CT slice. Image size 512x512. Field of view 382x382 mm. Abdomen.
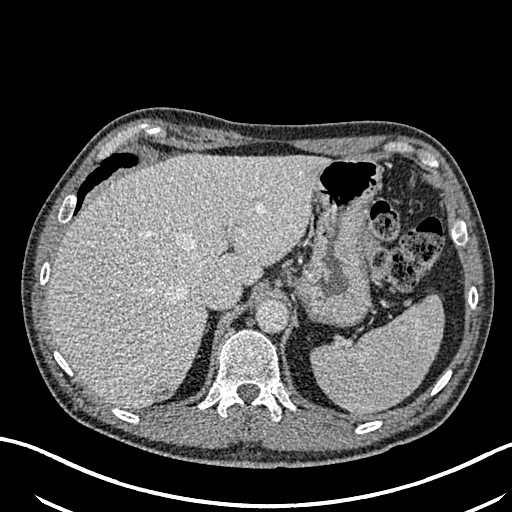
The liver is at {"x1": 49, "y1": 154, "x2": 330, "y2": 408}. The hepatic lesion is bounded by {"x1": 149, "y1": 382, "x2": 173, "y2": 401}.